Slice index 97
FLAIR MRI.
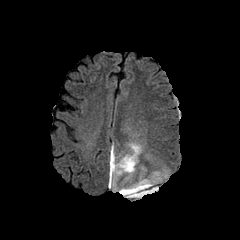
T1-weighted MRI.
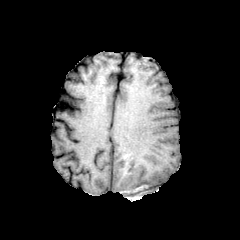
Post-contrast T1-weighted MR image.
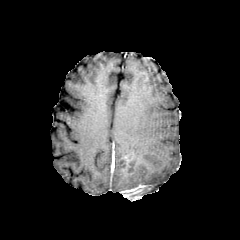
T2-weighted MRI.
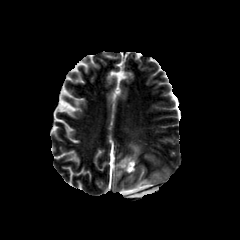
{
  "enhancing_tumor": [
    "<bbox>121, 184, 144, 197</bbox>"
  ],
  "non-enhancing_tumor_core": [
    "<bbox>129, 187, 145, 197</bbox>"
  ],
  "edema": [
    "<bbox>108, 144, 160, 197</bbox>"
  ]
}